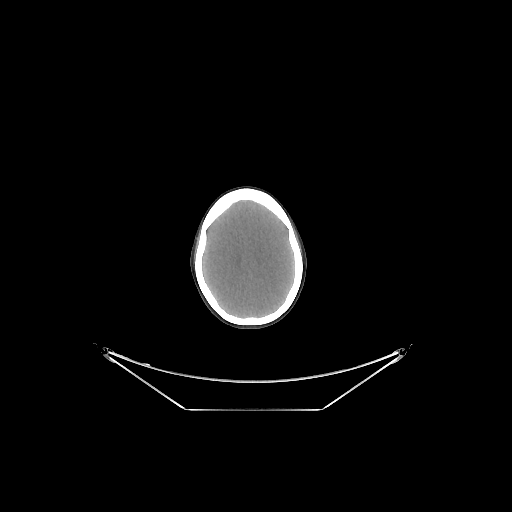

CT scan slice
Annotated regions:
* brain: 202 200 294 318